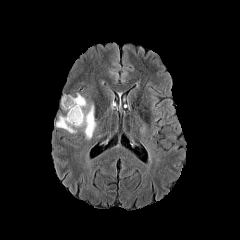
FLAIR MRI.
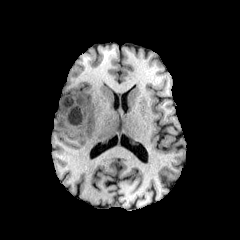
T1-weighted MR.
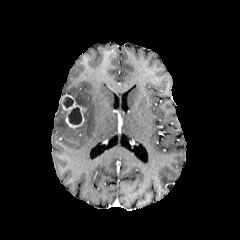
Post-contrast T1-weighted MR image.
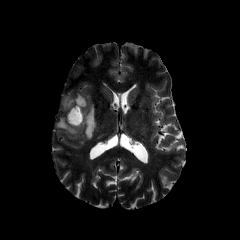
T2-weighted MRI.
Non-enhancing tumor core: bounding box 62, 97, 73, 108; 68, 107, 82, 124.
Enhancing tumor: bounding box 61, 94, 87, 129.
Edema: bounding box 74, 93, 96, 139; 55, 116, 76, 133.